Slice 113 of 155, Field of view 240x240 mm
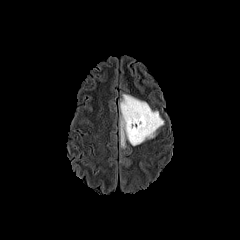
FLAIR magnetic resonance.
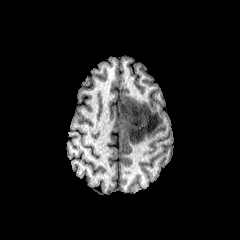
Same slice, T1-weighted MR.
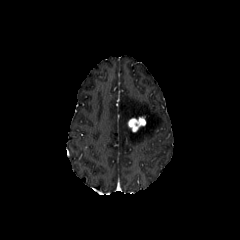
Post-contrast T1-weighted MR image.
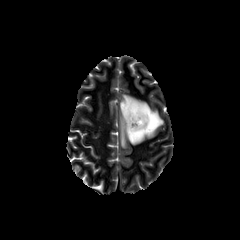
T2-weighted MR image of the same slice.
<segmentation>
  <edema>(x1=119, y1=94, x2=163, y2=145)</edema>
  <enhancing_tumor>(x1=127, y1=115, x2=146, y2=132)</enhancing_tumor>
</segmentation>